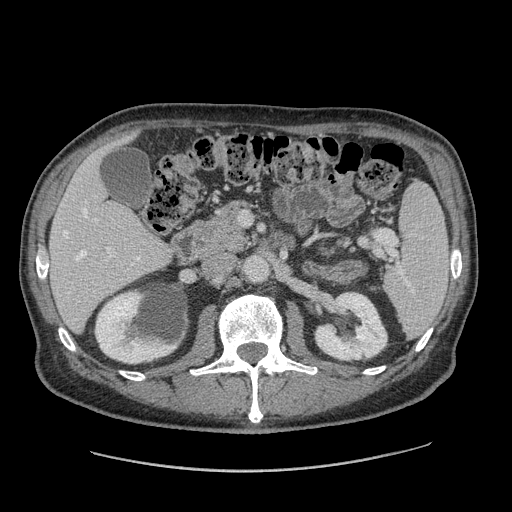

CT scan slice
2 pancreas regions appear at 336,239,354,252; 206,202,246,252.